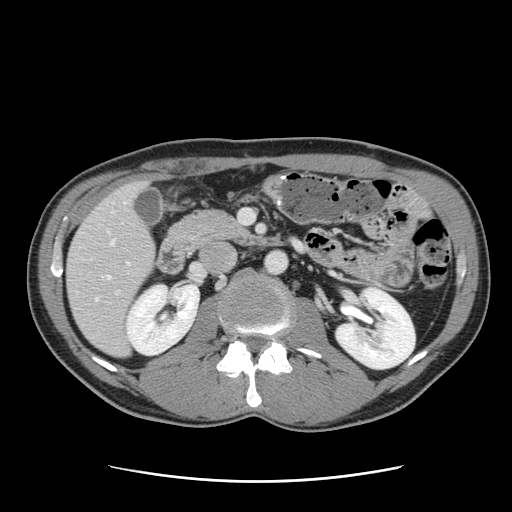
CT slice; Liver
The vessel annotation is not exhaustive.
hepatic_vessel:
  - 96 298 98 300
  - 124 202 126 203
  - 110 240 113 244
  - 102 275 109 278
  - 126 262 128 264
  - 107 230 108 232
  - 116 292 118 293